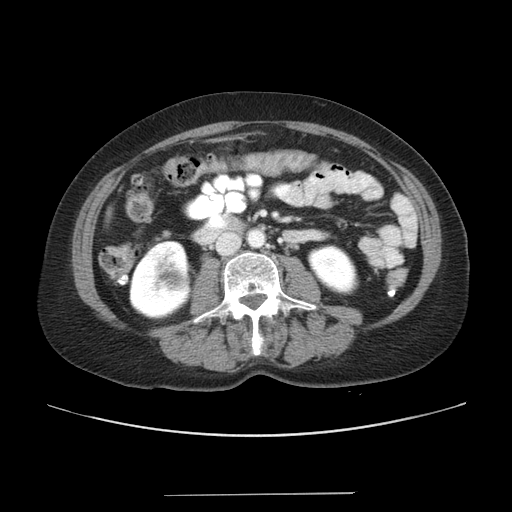

CT image.
The colon tumor is located at {"x1": 108, "y1": 246, "x2": 132, "y2": 271}.